CT image. Abdomen. 512x512.
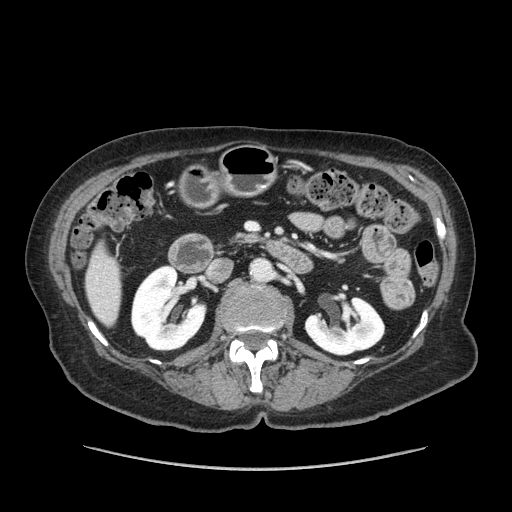
pancreas:
  - [237, 233, 255, 240]